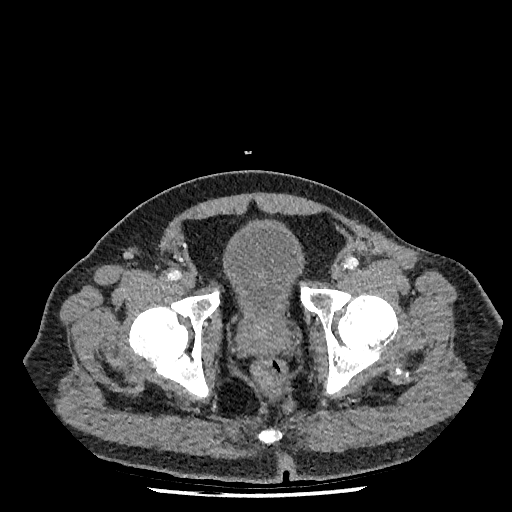
CT image. Lower abdomen.

Urinary bladder: [x1=222, y1=223, x2=305, y2=322].